Computed tomography; Abdomen; Slice 72 of 158

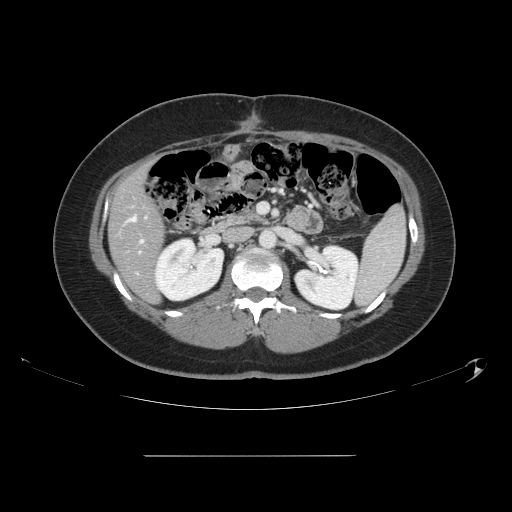 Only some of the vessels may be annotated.
hepatic_vessel:
  - 126, 215, 135, 222
  - 140, 240, 142, 242